MR 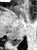 Segmented structures:
* posterior hippocampus: [11,38,21,44]